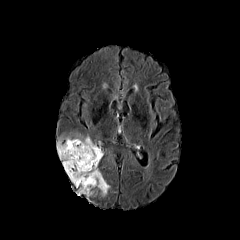
FLAIR MRI.
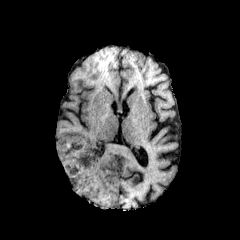
T1-weighted magnetic resonance of the same slice.
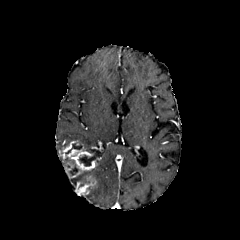
Same slice, post-contrast T1-weighted MR image.
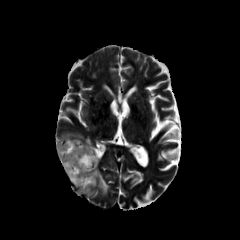
Same slice, T2-weighted MR.
Brain, 240x240 px
Enhancing tumor at region(78, 174, 97, 194); region(59, 140, 101, 178).
Non-enhancing tumor core at region(79, 151, 102, 166); region(68, 164, 78, 176).
Edema at region(59, 134, 99, 151); region(72, 167, 110, 196).